512x512. CT scan slice.

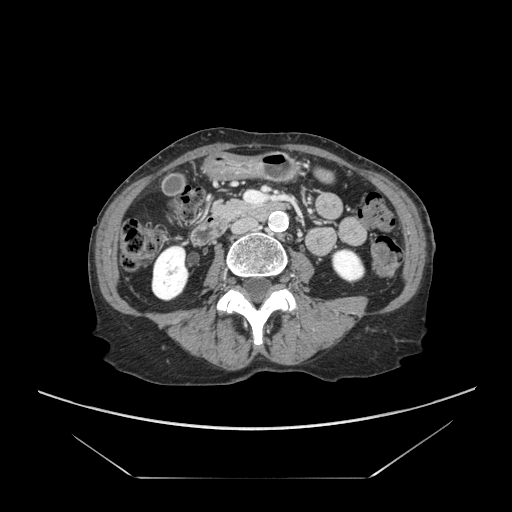
Pancreas = rect(208, 197, 261, 228).